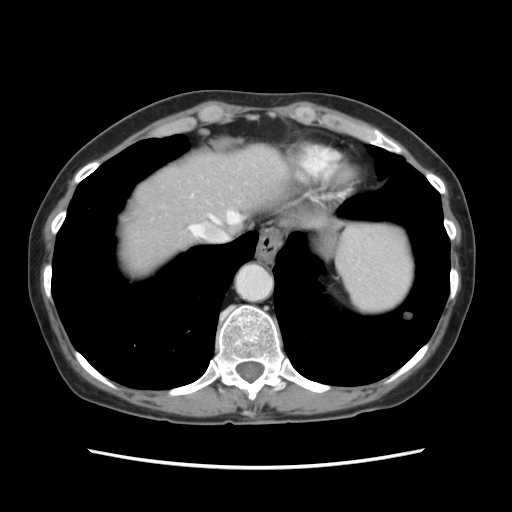
CT scan slice. Abdomen.
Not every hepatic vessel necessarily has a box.
hepatic_vessel:
  - 211:217:217:222
  - 191:226:197:232
  - 227:213:229:217